CT | Slice 161 of 588

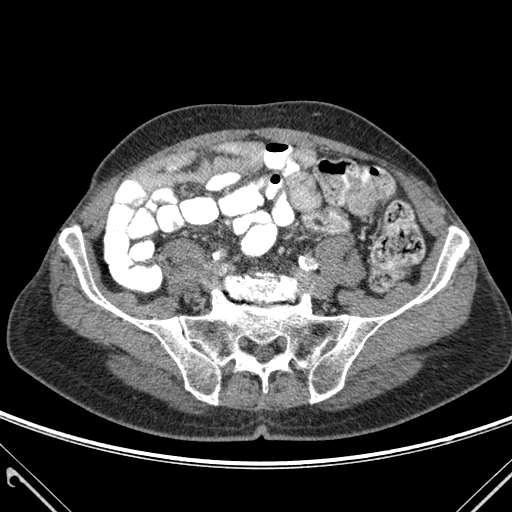

Bone: box=[59, 226, 468, 404].